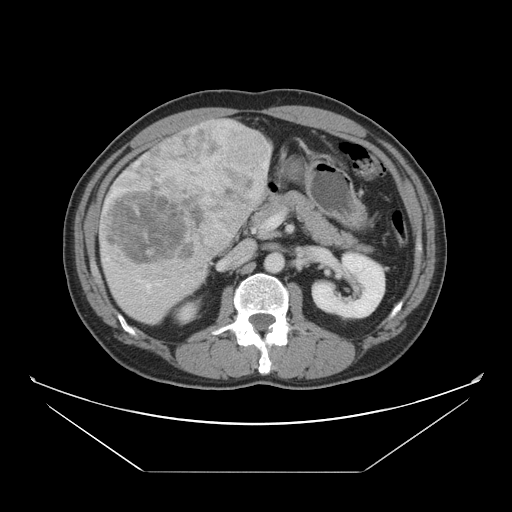 Abdomen. CT scan slice. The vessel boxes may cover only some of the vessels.
{"liver_tumor": ["l=100, t=126, r=270, b=270"], "hepatic_vessel": ["l=138, t=279, r=141, b=282", "l=146, t=283, r=150, b=293", "l=182, t=284, r=184, b=287", "l=163, t=280, r=164, b=282", "l=103, t=257, r=109, b=265", "l=155, t=280, r=159, b=285"]}